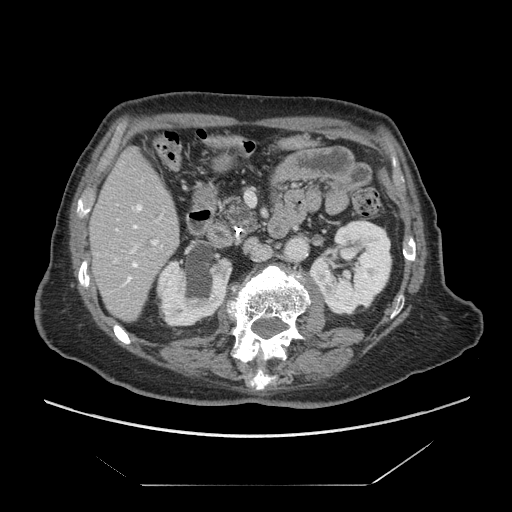

CT image
<segmentation>
  <pancreas><bbox>215, 193, 264, 241</bbox></pancreas>
</segmentation>